Chest, Image size 512x512, CT slice, Slice 524/565
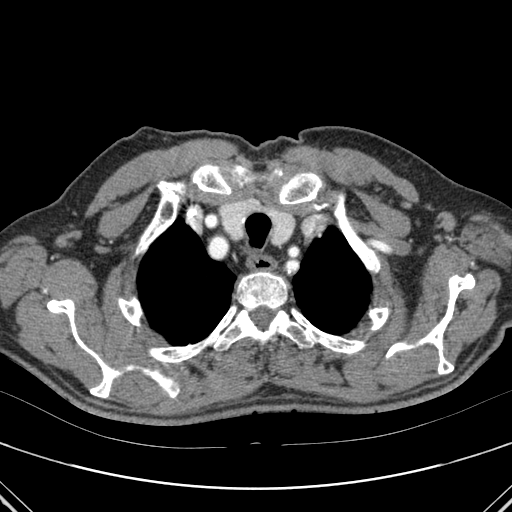 Bone = <box>186,209,195,227</box>, <box>193,164,231,194</box>, <box>369,307,389,330</box>, <box>386,342,413,358</box>, <box>273,169,282,175</box>, <box>148,369,178,397</box>, <box>47,299,118,397</box>, <box>279,173,321,204</box>, <box>149,272,365,362</box>, <box>418,274,474,374</box>, <box>334,194,379,271</box>, <box>118,298,142,325</box>, <box>230,165,245,179</box>, <box>138,181,184,252</box>.
Lung = <box>137,218,235,345</box>, <box>293,226,371,334</box>.